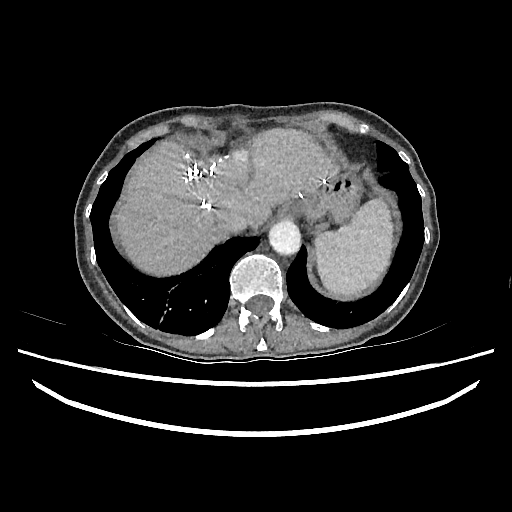
CT

Liver — l=117, t=129, r=334, b=273.